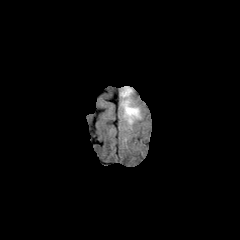
FLAIR MR image.
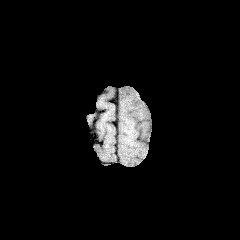
T1-weighted MRI.
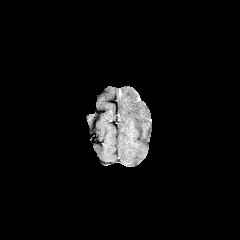
Post-contrast T1-weighted magnetic resonance of the same slice.
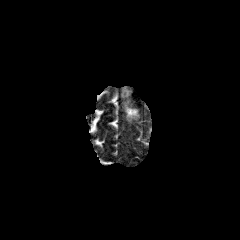
T2-weighted MR.
240x240 px
The edema is bounded by 119,87,141,123.